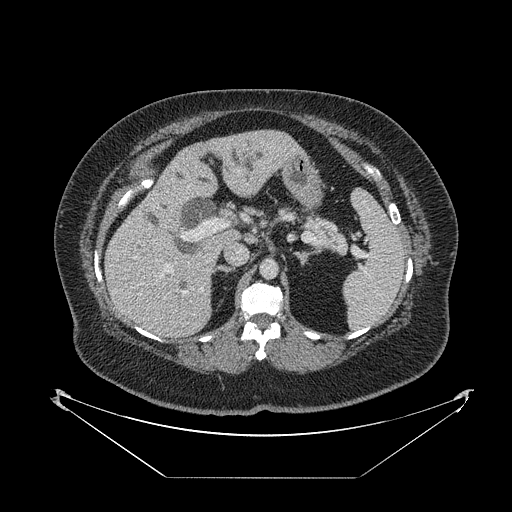 Abdomen | CT scan slice | 512x512 px
Pancreas = 277,203,349,255.